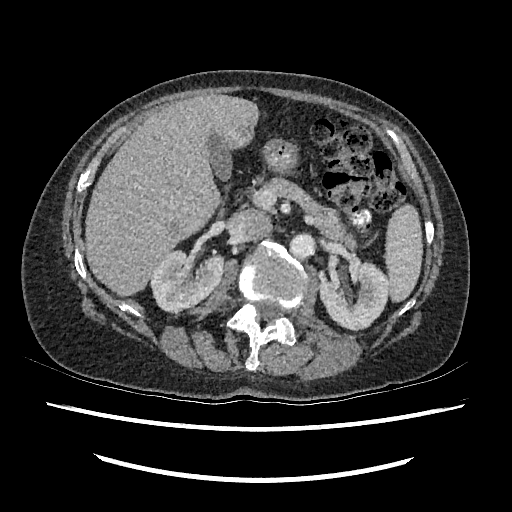

Liver; CT image; 512x512
Liver at bbox(86, 95, 257, 295).
Kidney at bbox(151, 251, 223, 312); bbox(320, 256, 390, 329).